Thorax. Image width 335 mm. CT slice. Slice 529/565.
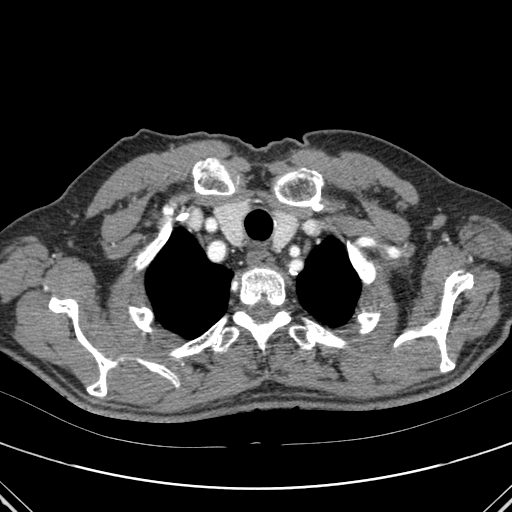

2 lung regions appear at x1=296, y1=236, x2=360, y2=327; x1=145, y1=227, x2=233, y2=339. 12 bone regions are located at x1=289, y1=319, x2=346, y2=349; x1=140, y1=359, x2=177, y2=386; x1=347, y1=241, x2=375, y2=283; x1=169, y1=311, x2=290, y2=358; x1=357, y1=313, x2=380, y2=333; x1=275, y1=171, x2=322, y2=210; x1=48, y1=297, x2=115, y2=396; x1=232, y1=268, x2=286, y2=306; x1=394, y1=271, x2=473, y2=372; x1=136, y1=205, x2=189, y2=269; x1=193, y1=159, x2=234, y2=195; x1=128, y1=306, x2=152, y2=332.